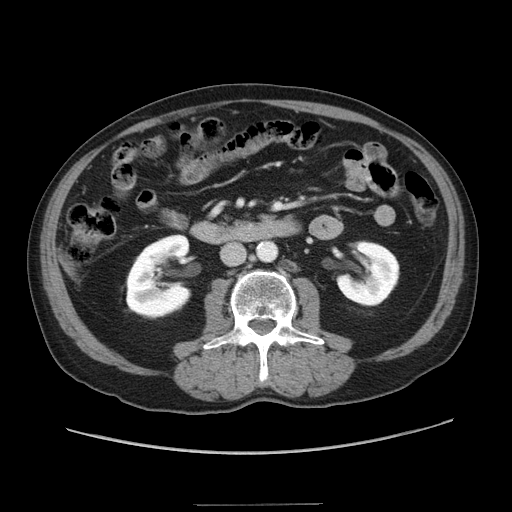
Abdomen; Computed tomography; 512x512
{
  "pancreas": [
    "bbox(225, 220, 239, 228)"
  ]
}